CT scan slice, Abdomen

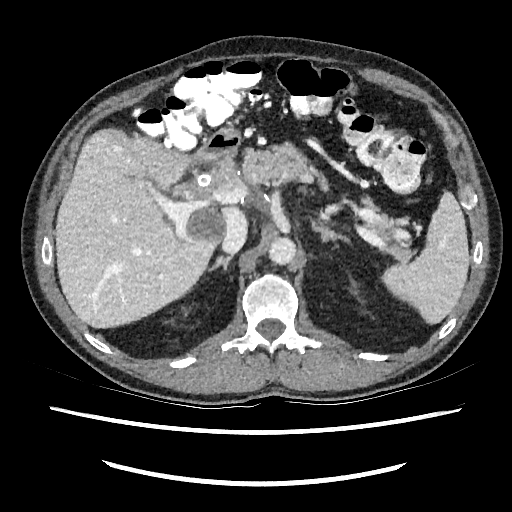
Liver lesion at <bbox>176, 183, 203, 199</bbox>, <bbox>210, 161, 233, 188</bbox>, <bbox>188, 209, 221, 240</bbox>.
Liver at <bbox>222, 171, 234, 185</bbox>, <bbox>172, 188, 187, 199</bbox>, <bbox>56, 131, 218, 326</bbox>.